FLAIR MR image.
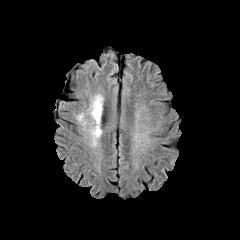
T1-weighted magnetic resonance.
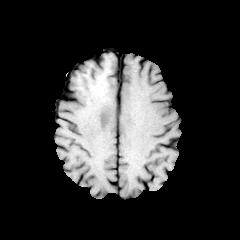
Post-contrast T1-weighted MR image.
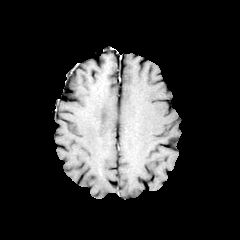
T2-weighted MR image.
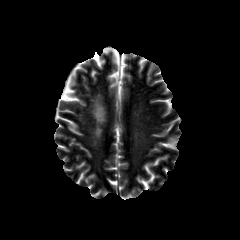
Head
edema:
  - 76, 112, 85, 124
  - 89, 94, 103, 140